Slice index 76, Brain
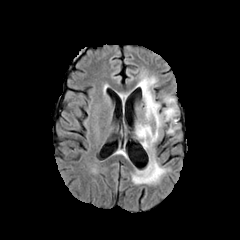
FLAIR magnetic resonance.
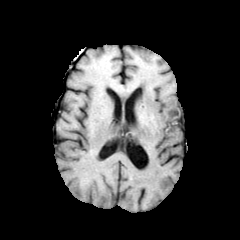
T1-weighted MR of the same slice.
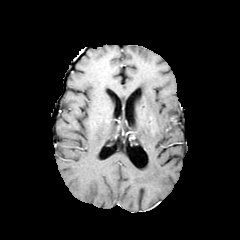
Post-contrast T1-weighted magnetic resonance.
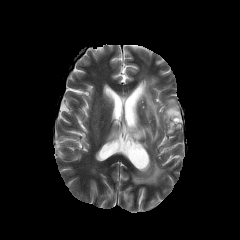
T2-weighted magnetic resonance.
2 edema regions are bounded by {"x1": 132, "y1": 156, "x2": 167, "y2": 184}, {"x1": 134, "y1": 76, "x2": 179, "y2": 150}.